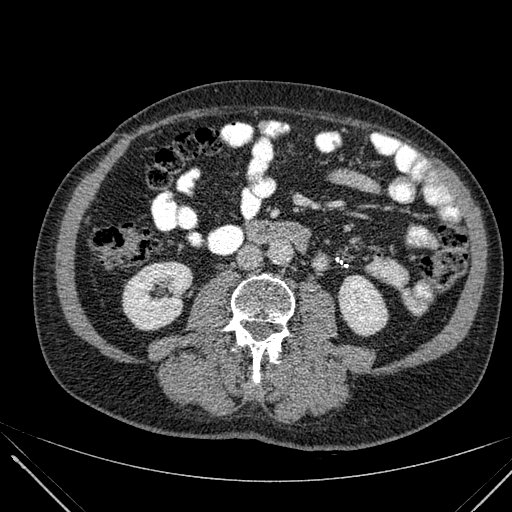
Abdomen, CT image

• kidney: 123:262:191:329, 339:276:386:334